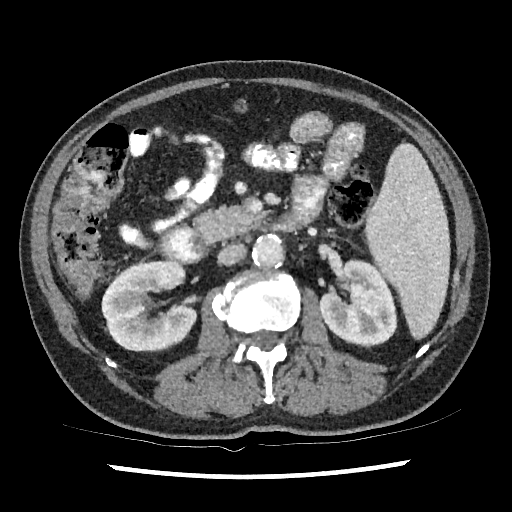

Computed tomography
{"kidney": ["box=[102, 261, 196, 350]", "box=[320, 261, 396, 345]"]}